FLAIR MRI.
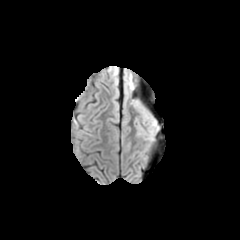
T1-weighted MR image.
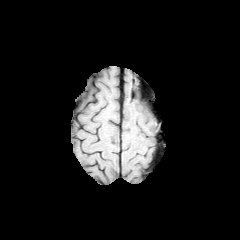
Post-contrast T1-weighted MR image.
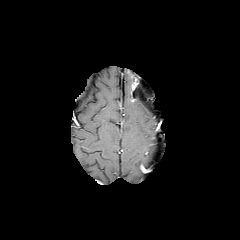
T2-weighted MR.
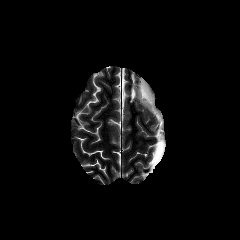
Image size 240x240; Brain
3 edema regions appear at (left=124, top=83, right=131, bottom=99), (left=142, top=108, right=153, bottom=123), (left=138, top=124, right=156, bottom=139).